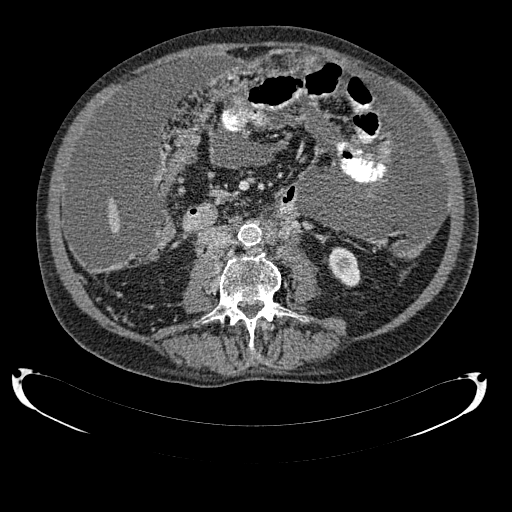 CT scan slice | Abdomen
The liver lies within [108, 202, 119, 232]. The kidney is at [329, 248, 359, 286].